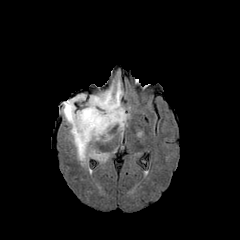
FLAIR magnetic resonance.
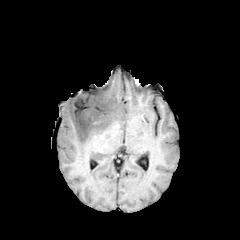
T1-weighted magnetic resonance.
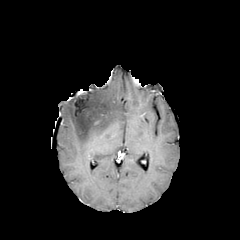
Post-contrast T1-weighted magnetic resonance.
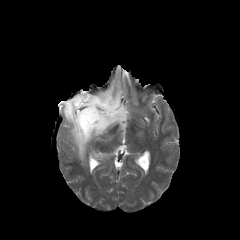
T2-weighted magnetic resonance.
240x240 | Head
The edema appears at (60, 80, 129, 163). The non-enhancing tumor core is bounded by (66, 93, 107, 138).